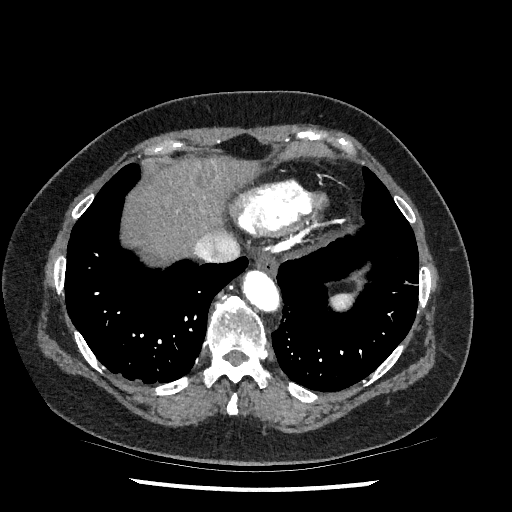

CT slice. Abdomen. The liver is at l=127, t=158, r=255, b=260.